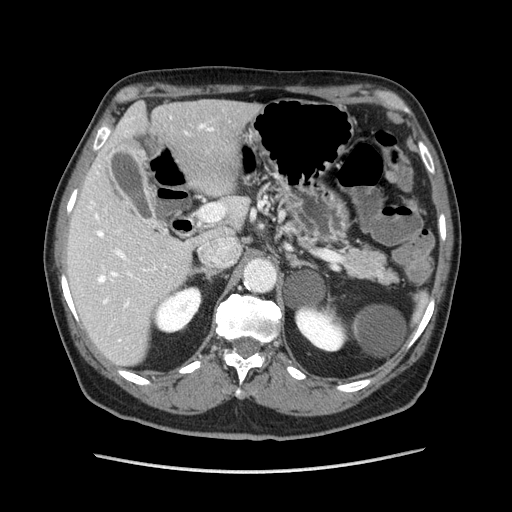 CT image | Abdomen

2 pancreas regions are bounded by (x1=289, y1=222, x2=315, y2=241), (x1=343, y1=246, x2=396, y2=283).